FLAIR MR.
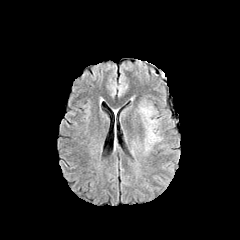
T1-weighted magnetic resonance.
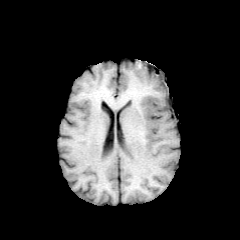
Post-contrast T1-weighted magnetic resonance.
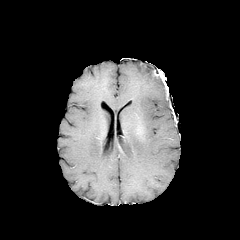
T2-weighted magnetic resonance.
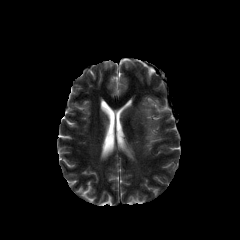
Brain
edema: 139:105:162:151